Liver | Field of view 380 mm wide, 1.50 mm slice spacing | 512x512 px | CT slice
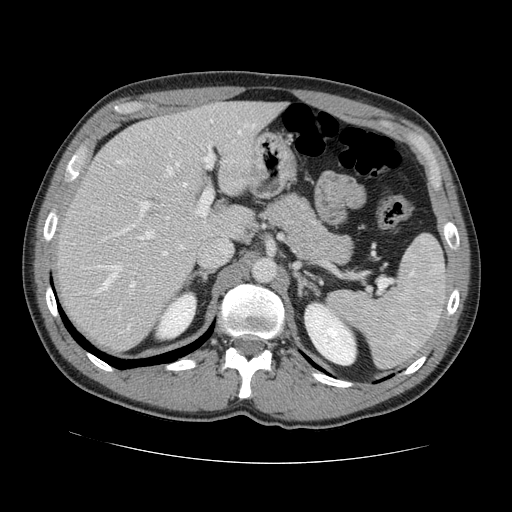

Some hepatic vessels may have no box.
Findings:
- hepatic vessel (largest 15 of 25): <box>244,124,253,128</box>, <box>164,167,172,176</box>, <box>183,182,186,186</box>, <box>162,251,166,254</box>, <box>112,226,131,235</box>, <box>175,161,179,167</box>, <box>146,286,152,289</box>, <box>138,230,153,245</box>, <box>114,160,124,165</box>, <box>83,263,121,294</box>, <box>125,323,129,330</box>, <box>101,237,106,240</box>, <box>134,200,149,216</box>, <box>176,133,179,138</box>, <box>130,282,134,290</box>